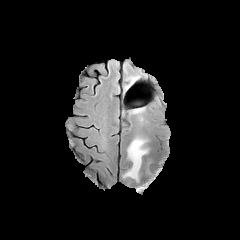
FLAIR MRI.
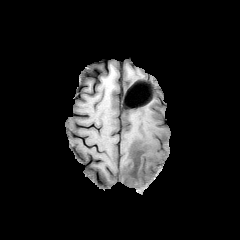
T1-weighted MR image.
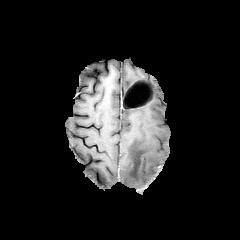
Post-contrast T1-weighted MR image of the same slice.
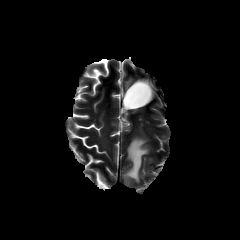
Same slice, T2-weighted MRI.
Head
Edema — (x1=122, y1=136, x2=148, y2=181).